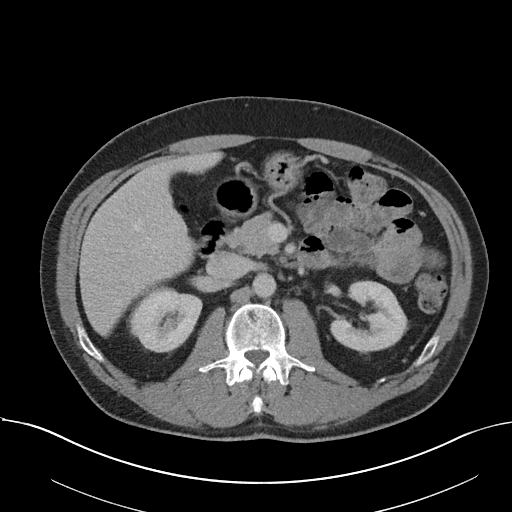

Abdomen. CT.
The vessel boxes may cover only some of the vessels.
Hepatic vessel: bounding box x1=136, y1=283, x2=136, y2=288; x1=118, y1=300, x2=121, y2=305; x1=179, y1=261, x2=181, y2=265; x1=134, y1=225, x2=138, y2=230; x1=167, y1=266, x2=170, y2=268.